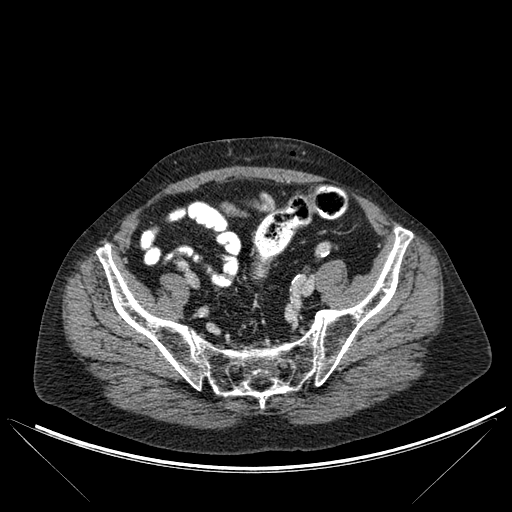 CT scan slice
Bone: 96 227 412 407.